Image size 512x512, CT image, Abdomen

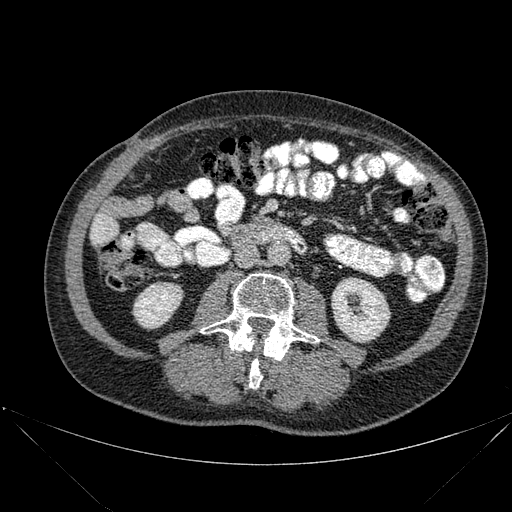
2 kidney regions appear at region(332, 278, 389, 342); region(134, 283, 182, 328). 2 bone regions appear at region(200, 273, 319, 360); region(249, 359, 262, 388).